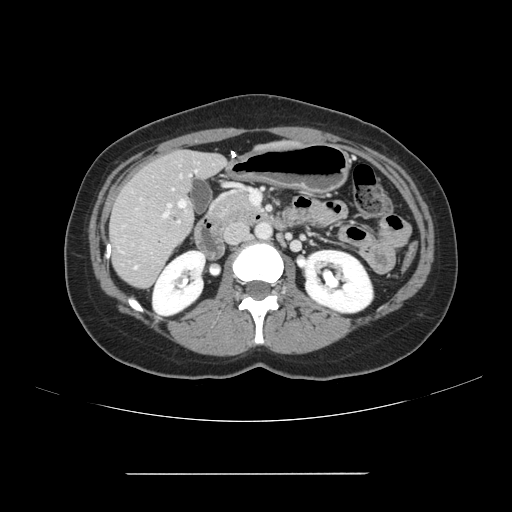
CT, 512x512

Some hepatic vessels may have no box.
* hepatic vessel: <bbox>167, 204, 170, 207</bbox>, <bbox>179, 200, 185, 207</bbox>, <bbox>163, 212, 168, 216</bbox>, <bbox>135, 266, 136, 268</bbox>